Thorax, CT image

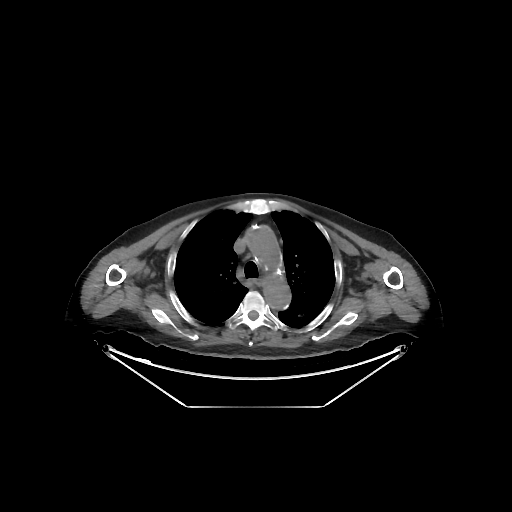
Lung: bounding box x1=244, y1=261, x2=258, y2=278; x1=174, y1=209, x2=253, y2=325; x1=271, y1=210, x2=335, y2=328.
Bone: bounding box x1=106, y1=264, x2=126, y2=285; x1=245, y1=199, x2=271, y2=214; x1=312, y1=330, x2=329, y2=340; x1=333, y1=312, x2=357, y2=326; x1=335, y1=270, x2=341, y2=282; x1=307, y1=305, x2=332, y2=330; x1=170, y1=292, x2=191, y2=321; x1=232, y1=291, x2=284, y2=330; x1=383, y1=266, x2=402, y2=289; x1=152, y1=308, x2=172, y2=324.